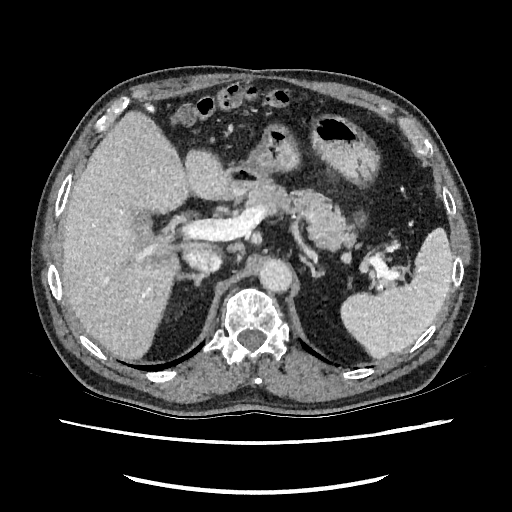 Liver. Computed tomography. 512x512. {
  "liver": [
    "left=63, top=113, right=228, bottom=358"
  ],
  "hepatic_lesion": [
    "left=134, top=213, right=151, bottom=245",
    "left=146, top=253, right=173, bottom=264"
  ]
}